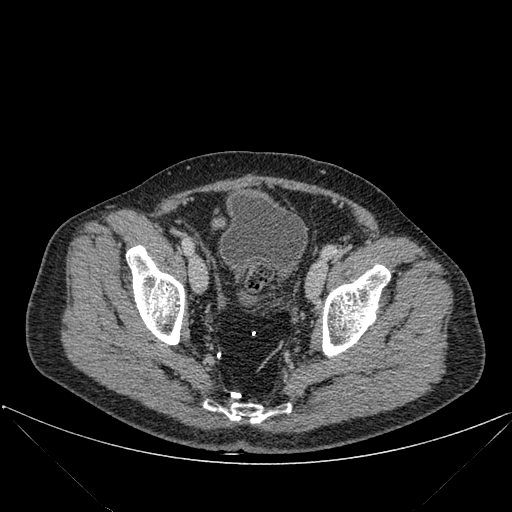
CT image.

The urinary bladder is located at <bbox>218, 195, 307, 306</bbox>. 3 bone regions are bounded by <bbox>322, 264, 390, 355</bbox>, <bbox>203, 402, 291, 424</bbox>, <bbox>126, 245, 184, 344</bbox>.